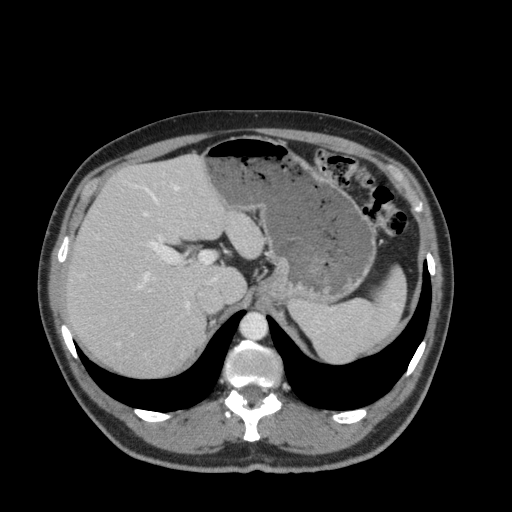
CT image
Liver — {"x1": 357, "y1": 266, "x2": 406, "y2": 353}, {"x1": 67, "y1": 155, "x2": 263, "y2": 375}.